CT. Abdomen. Field of view 396 mm wide, 1.50 mm slice spacing. Slice 112/144. 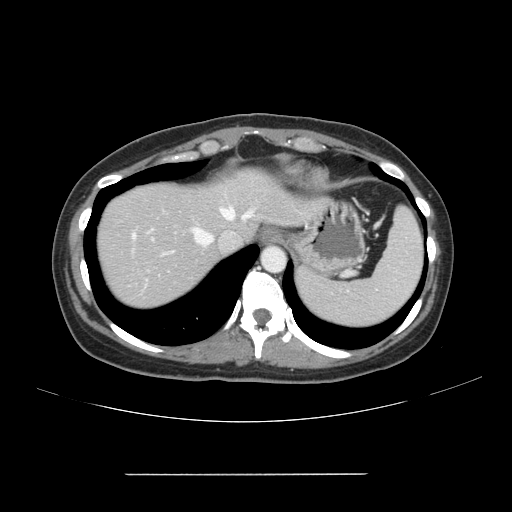

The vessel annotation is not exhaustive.
Hepatic vessel at {"x1": 243, "y1": 211, "x2": 251, "y2": 218}, {"x1": 221, "y1": 208, "x2": 234, "y2": 219}, {"x1": 132, "y1": 233, "x2": 135, "y2": 237}, {"x1": 193, "y1": 228, "x2": 212, "y2": 244}.